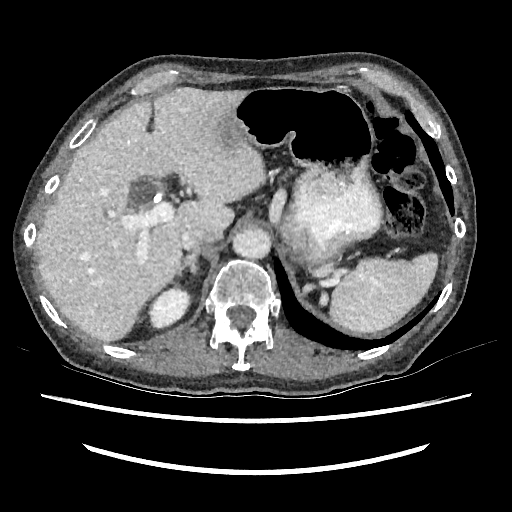

CT slice. Liver. Annotated regions:
• liver: region(36, 89, 264, 340)
• kidney: region(150, 289, 188, 326)